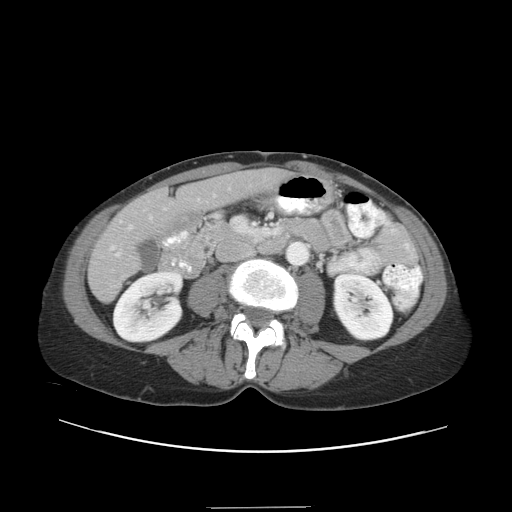
CT scan slice | Liver | 512x512 px
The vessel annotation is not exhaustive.
Hepatic vessel: bounding box 128, 225, 132, 228; 197, 198, 199, 200; 116, 253, 119, 256; 120, 220, 122, 222; 110, 246, 114, 249; 149, 215, 152, 218; 164, 208, 165, 209; 213, 194, 215, 196.